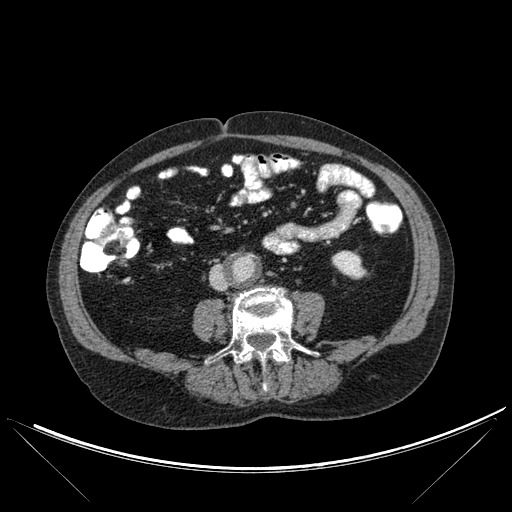
Abdomen | Computed tomography

The bone is located at left=222, top=287, right=304, bottom=391. The kidney is located at left=332, top=251, right=365, bottom=278.